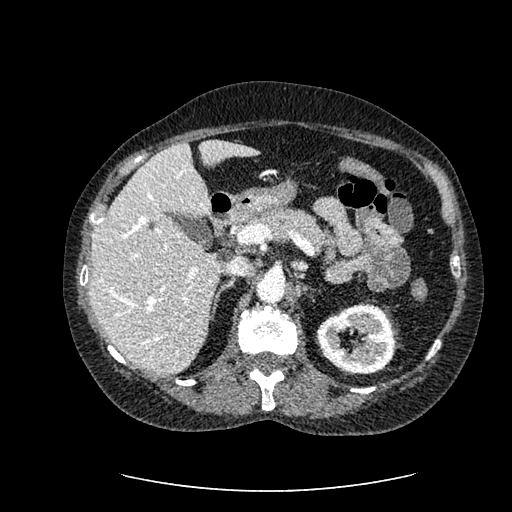 CT
<segmentation>
  <kidney>(left=317, top=305, right=394, bottom=373)</kidney>
  <hepatic_lesion>(left=148, top=221, right=155, bottom=229)</hepatic_lesion>
  <liver>(left=199, top=141, right=259, bottom=166), (left=90, top=142, right=220, bottom=375)</liver>
</segmentation>